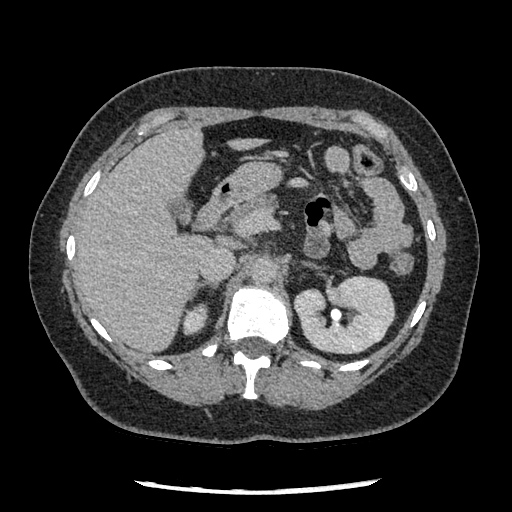 Image size 512x512; CT slice
pancreas:
  - rect(230, 195, 275, 227)